FLAIR magnetic resonance.
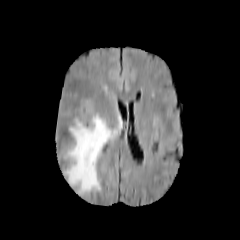
T1-weighted MR.
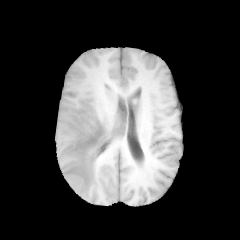
Post-contrast T1-weighted magnetic resonance.
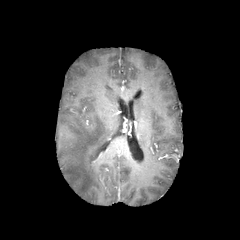
T2-weighted magnetic resonance.
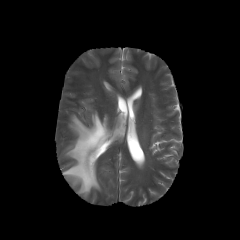
The edema lies within box=[63, 112, 122, 193].